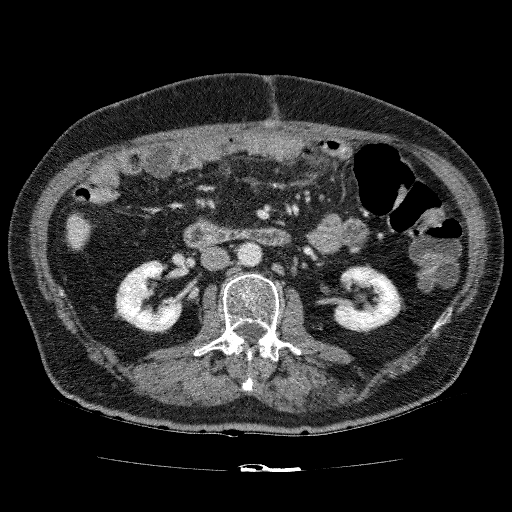
Abdomen; CT scan slice; Image size 512x512
2 kidney regions appear at box(116, 261, 183, 331); box(334, 267, 400, 331). The liver is located at box(67, 214, 87, 250).